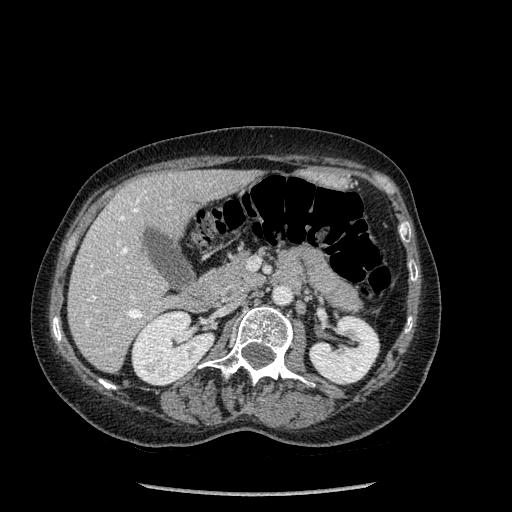
512x512; CT image

2 kidney regions are located at 132 312 213 384, 310 316 378 383. The liver is located at 68 170 259 372. 6 bone regions are located at 99 379 115 389, 405 316 412 332, 52 317 61 341, 408 262 417 281, 198 306 314 386, 399 224 410 241.